Image size 240x240
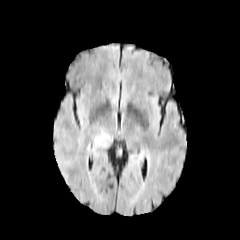
FLAIR MR.
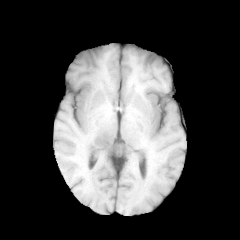
T1-weighted magnetic resonance.
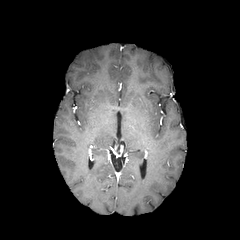
Post-contrast T1-weighted MRI.
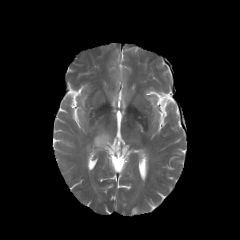
T2-weighted magnetic resonance of the same slice.
The edema is at x1=95 y1=135 x2=109 y2=146.